240x240; Slice index 90; Brain
FLAIR magnetic resonance.
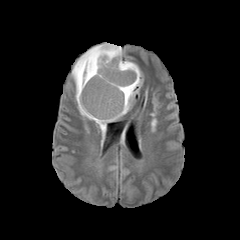
T1-weighted MR image.
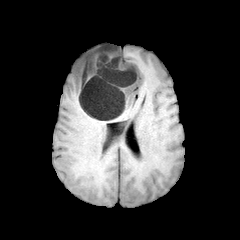
Post-contrast T1-weighted MRI.
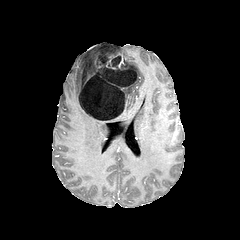
T2-weighted MR.
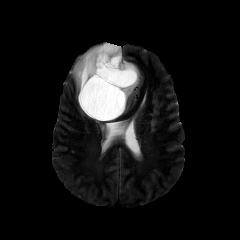
Non-enhancing tumor core — (78, 44, 137, 121).
Edema — (72, 44, 114, 138), (122, 54, 142, 112).